FLAIR MRI.
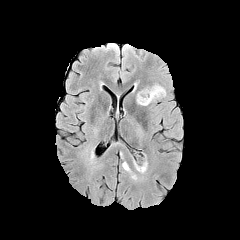
T1-weighted MRI.
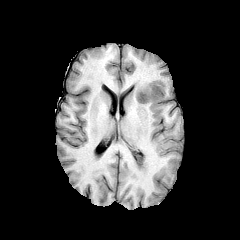
Post-contrast T1-weighted MR.
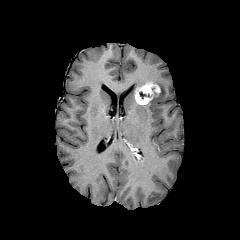
T2-weighted MR image.
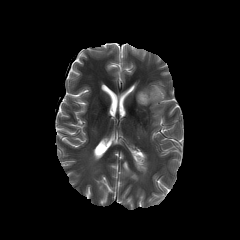
Brain; 240x240
Non-enhancing tumor core — (left=139, top=87, right=161, bottom=99).
Edema — (left=122, top=161, right=143, bottom=181), (left=147, top=83, right=166, bottom=104), (left=131, top=152, right=147, bottom=173).
Enhancing tumor — (left=134, top=82, right=160, bottom=104).